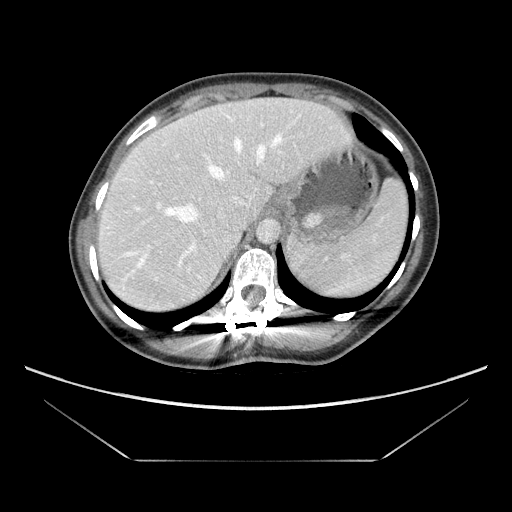
CT image

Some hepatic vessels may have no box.
Hepatic vessel: bounding box rect(269, 134, 282, 147); rect(158, 203, 199, 224); rect(183, 240, 195, 255); rect(207, 160, 225, 180); rect(233, 139, 242, 154); rect(256, 144, 267, 162); rect(230, 196, 242, 203).